FLAIR MRI.
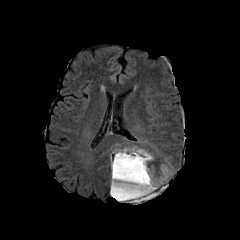
T1-weighted MRI.
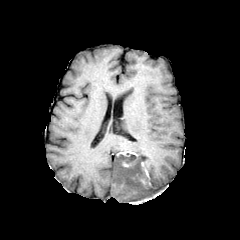
Post-contrast T1-weighted magnetic resonance.
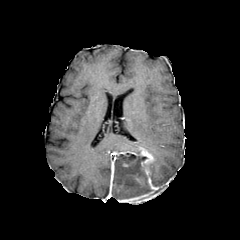
T2-weighted MR image.
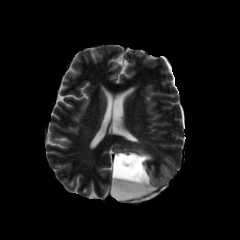
240x240 px. Head.
3 edema regions are bounded by (116,180,131,189), (118,148,141,153), (146,162,167,186). 3 enhancing tumor regions are located at (110,152,125,195), (140,150,152,165), (118,178,157,202). The non-enhancing tumor core is at (112,152,150,199).